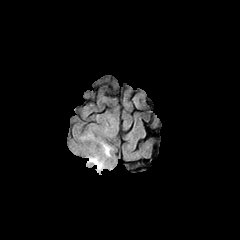
FLAIR magnetic resonance.
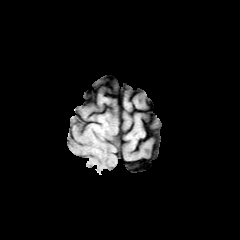
T1-weighted MR of the same slice.
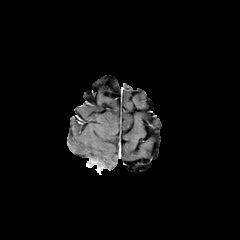
Post-contrast T1-weighted MR.
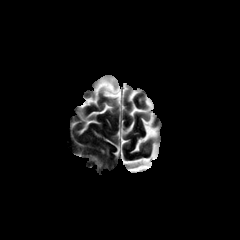
T2-weighted MRI.
Brain
2 edema regions are bounded by left=88, top=138, right=113, bottom=169; left=82, top=132, right=94, bottom=140.